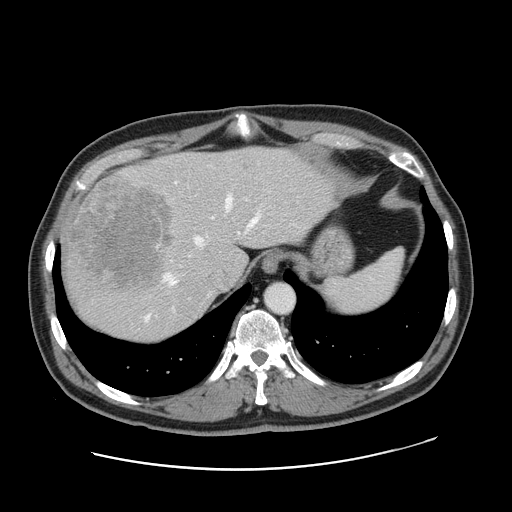 Abdomen | CT scan slice | 512x512
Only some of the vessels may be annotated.
Liver tumor: l=69, t=182, r=173, b=287.
Hepatic vessel: l=172, t=307, r=173, b=309; l=244, t=255, r=247, b=261; l=175, t=181, r=177, b=183; l=281, t=240, r=284, b=241; l=249, t=212, r=259, b=226; l=188, t=254, r=190, b=255; l=145, t=315, r=148, b=320; l=193, t=236, r=203, b=244; l=295, t=225, r=303, b=226; l=225, t=195, r=232, b=209.